FLAIR MR image.
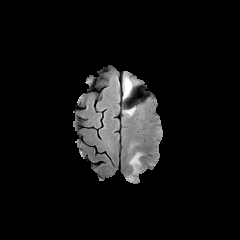
T1-weighted MR image.
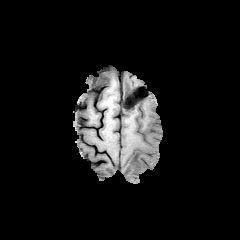
Post-contrast T1-weighted MR image.
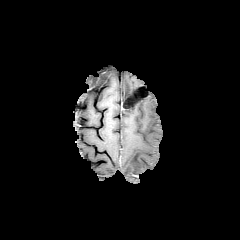
T2-weighted MR image.
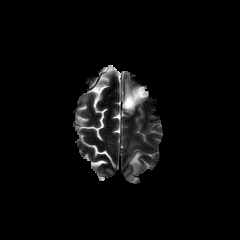
2 edema regions are bounded by 123, 78, 129, 98; 127, 151, 143, 181.